Image width 387 mm. CT slice. Abdomen. Slice index 500. 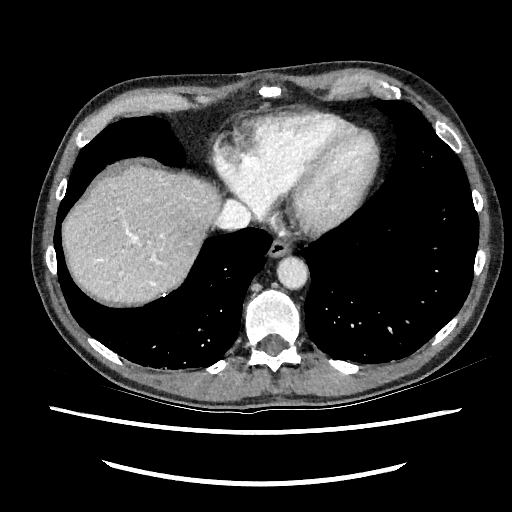
Segmented structures:
* liver: bbox(64, 164, 222, 303)